FLAIR MR image.
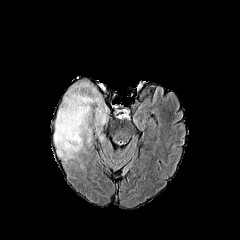
T1-weighted MRI.
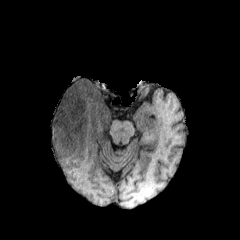
Post-contrast T1-weighted MRI.
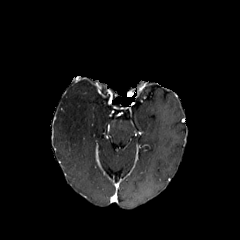
T2-weighted magnetic resonance.
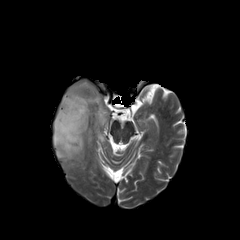
240x240 px
Edema at <box>53,80,110,161</box>.